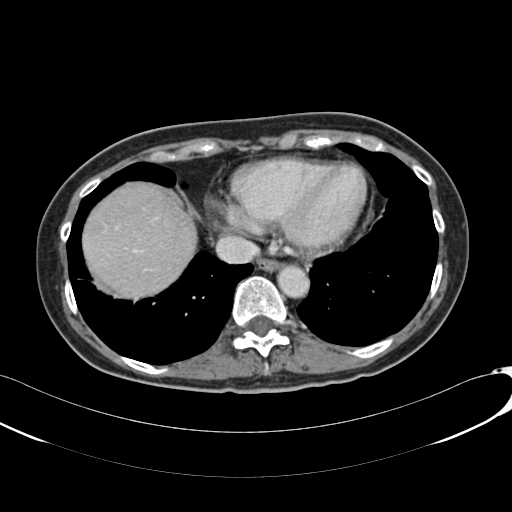 CT scan slice; Liver

Liver: bounding box rect(83, 185, 194, 295).